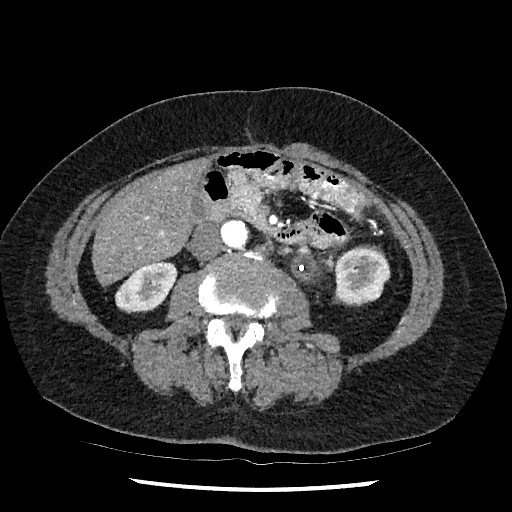 Computed tomography
kidney:
  - box=[336, 248, 389, 303]
  - box=[116, 262, 176, 311]
liver:
  - box=[92, 160, 207, 285]